Slice 34 of 83, Computed tomography

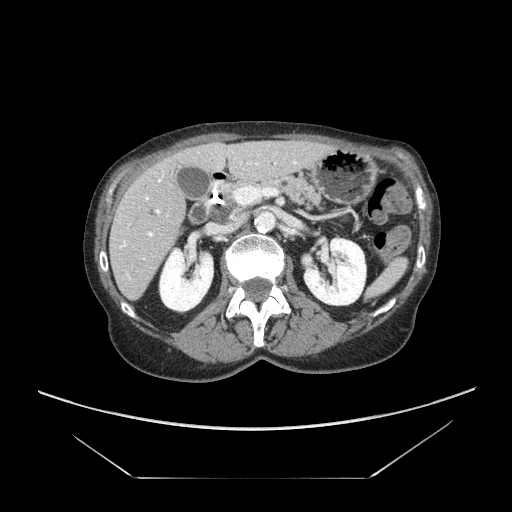

<segmentation>
  <pancreas>(x1=261, y1=171, x2=326, y2=213)</pancreas>
</segmentation>